Computed tomography | Slice 558/836
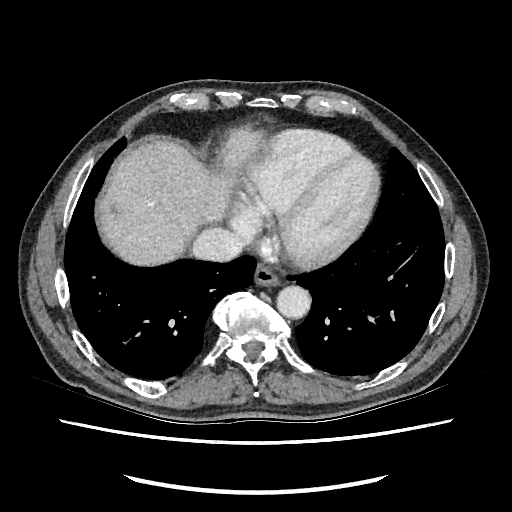 Liver: bounding box 100,131,259,265.